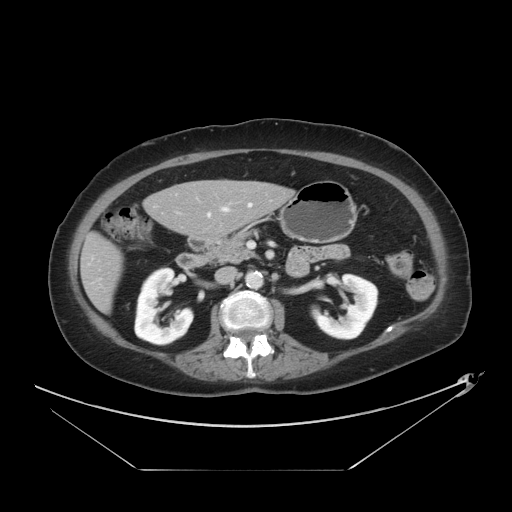

Image size 512x512; Abdomen; CT slice

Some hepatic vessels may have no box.
Findings:
- hepatic vessel: [222, 208, 228, 210], [248, 203, 251, 206], [208, 213, 210, 215]